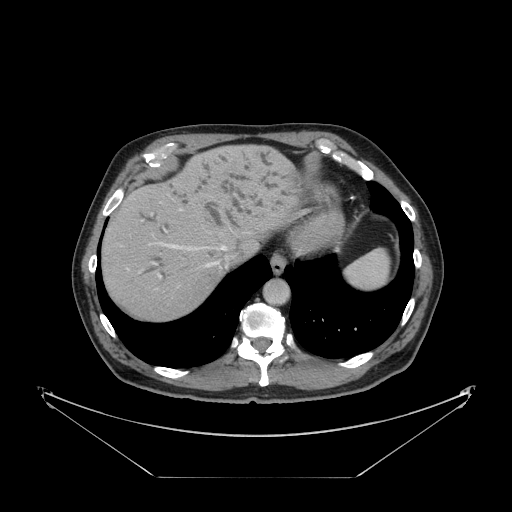
512x512. CT scan slice.
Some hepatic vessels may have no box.
Hepatic vessel — (167,245,210,250), (126,268,128,270), (158,275,159,277), (152,262,156,264), (147,244,150,245), (215,237,233,266), (159,244,163,245), (201,260,221,267).